Slice 231 of 455, Image size 512x512, CT 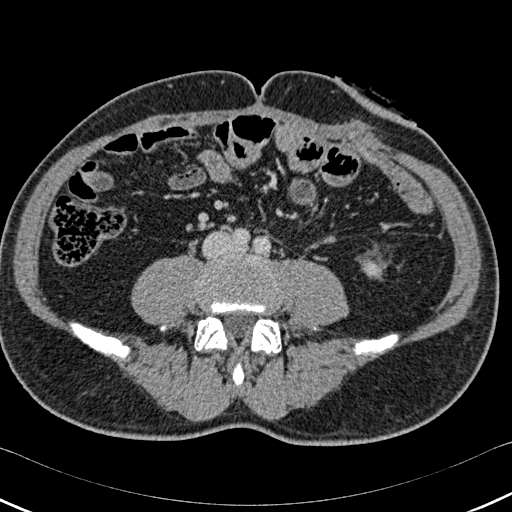 Kidney at l=365, t=263, r=379, b=274.
Bone at l=195, t=317, r=227, b=350; l=201, t=261, r=277, b=313; l=355, t=335, r=396, b=353; l=233, t=363, r=243, b=385; l=251, t=319, r=281, b=353; l=72, t=324, r=128, b=357.